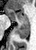 MRI | Image size 36x50 | Medial temporal lobe
Anterior hippocampus: bounding box x1=6, y1=9, x2=29, y2=22.
Posterior hippocampus: bounding box x1=15, y1=23, x2=30, y2=38.